Image size 240x240, Head
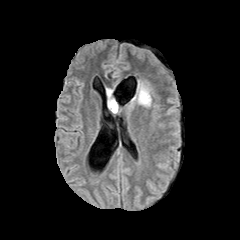
FLAIR MR image.
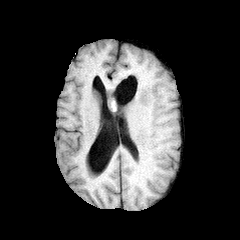
T1-weighted MR image.
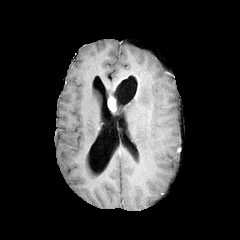
Post-contrast T1-weighted magnetic resonance.
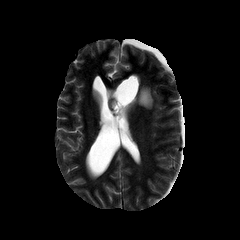
T2-weighted MRI.
Findings:
- edema: 116 81 151 111, 106 88 113 97
- enhancing tumor: 108 96 116 111